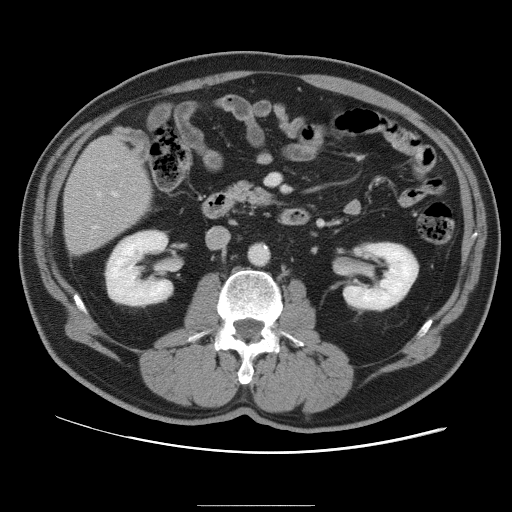

CT slice

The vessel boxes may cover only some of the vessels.
Hepatic vessel: 112, 191, 117, 195; 92, 225, 98, 228; 107, 165, 117, 168; 97, 192, 100, 196.